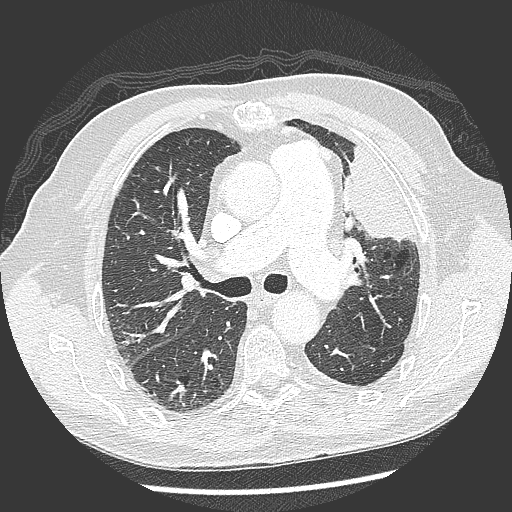

Computed tomography.

The lung tumor is located at 343:146:414:241.